CT scan slice, 512x512
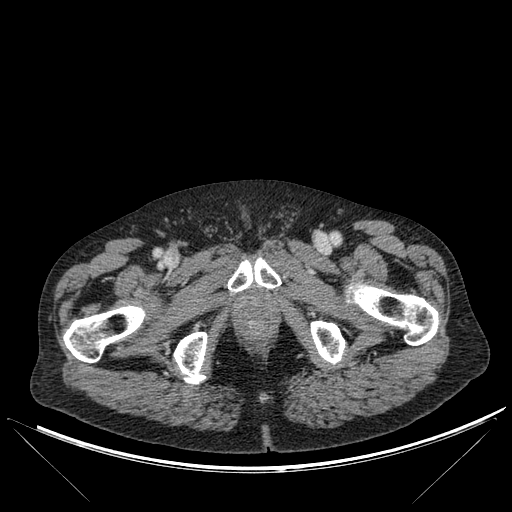 Bone = region(347, 285, 438, 345); region(63, 305, 145, 362); region(310, 321, 345, 364); region(227, 258, 281, 292); region(174, 332, 207, 383).